CT image. 512x512. Slice 65/101.

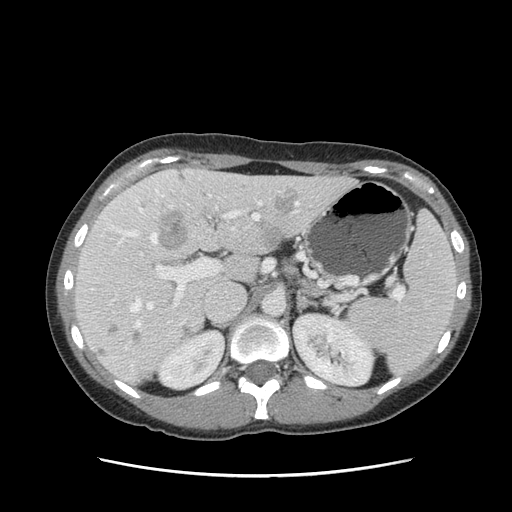

pancreas:
  - 285,264,322,295